CT scan slice. Liver. Field of view 348 mm wide, 0.80 mm slice spacing. 512x512 px. 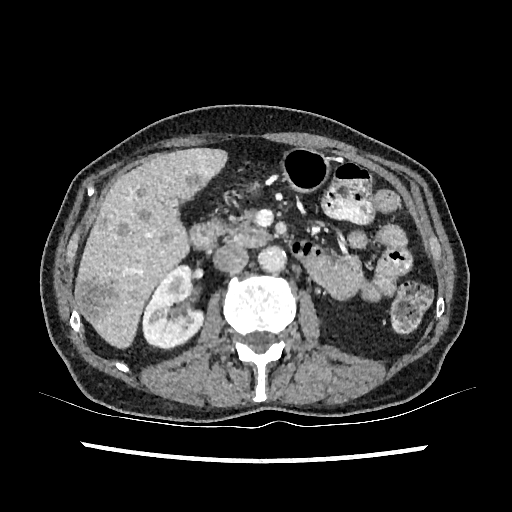 <segmentation>
  <kidney>143,266,203,347</kidney>
  <liver_lesion>185,173,203,188; 137,209,151,222; 117,223,129,235; 160,231,173,242; 100,218,107,229; 76,279,117,319; 136,187,146,197</liver_lesion>
  <liver>76,148,225,346</liver>
</segmentation>